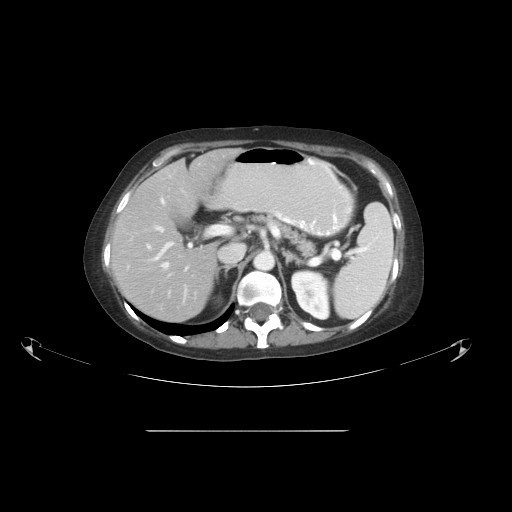

Computed tomography

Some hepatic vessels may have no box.
8 hepatic vessel regions are bounded by left=161, top=198, right=164, bottom=203; left=185, top=266, right=188, bottom=269; left=183, top=285, right=186, bottom=301; left=155, top=226, right=163, bottom=231; left=151, top=242, right=173, bottom=260; left=147, top=244, right=150, bottom=248; left=161, top=262, right=168, bottom=268; left=168, top=291, right=170, bottom=294.